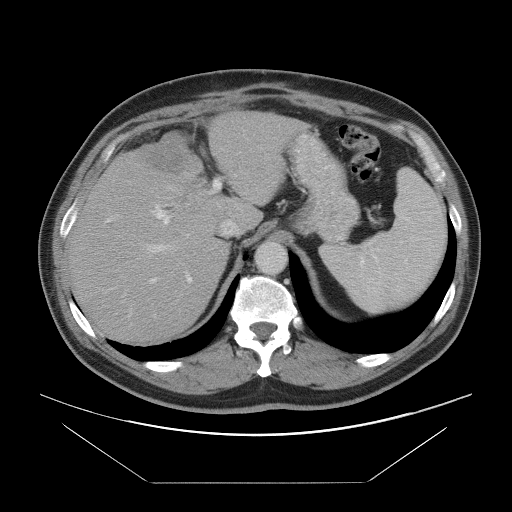

Liver, Computed tomography

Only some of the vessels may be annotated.
<segmentation>
  <hepatic_vessel>106,218,111,221; 189,194,190,195; 154,205,169,223; 150,278,156,282; 156,244,162,244; 185,203,187,205; 129,311,130,314; 187,274,191,281; 234,174,236,176</hepatic_vessel>
  <liver_tumor>142,132,189,173</liver_tumor>
</segmentation>